Computed tomography | Slice 25/38
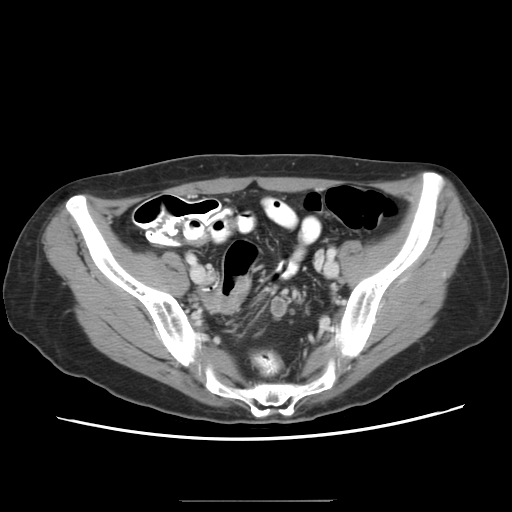 The colon tumor is bounded by 202:276:250:314.